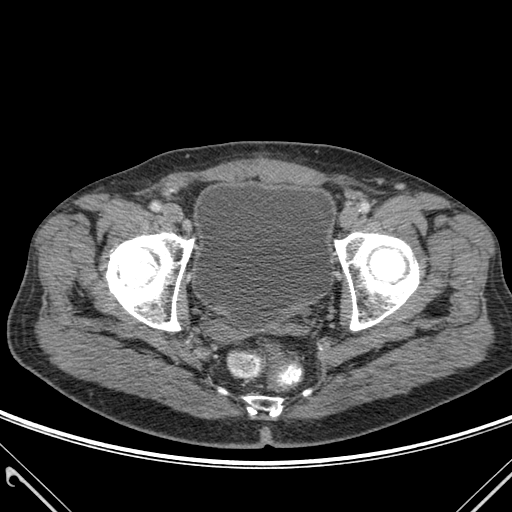 512x512, CT image

Segmented structures:
• bone: box(247, 407, 256, 414); box(106, 233, 193, 331); box(335, 232, 418, 330); box(244, 396, 282, 416)
• urinary bladder: box(195, 186, 333, 318)